CT scan slice | Slice 556/733 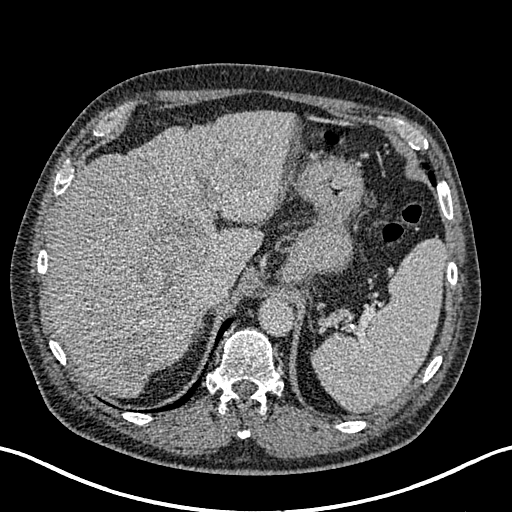

Annotated regions:
• liver: x1=48, y1=111, x2=297, y2=397
• liver lesion: x1=197, y1=184, x2=216, y2=202; x1=131, y1=215, x2=210, y2=311; x1=225, y1=150, x2=263, y2=187; x1=119, y1=333, x2=162, y2=381